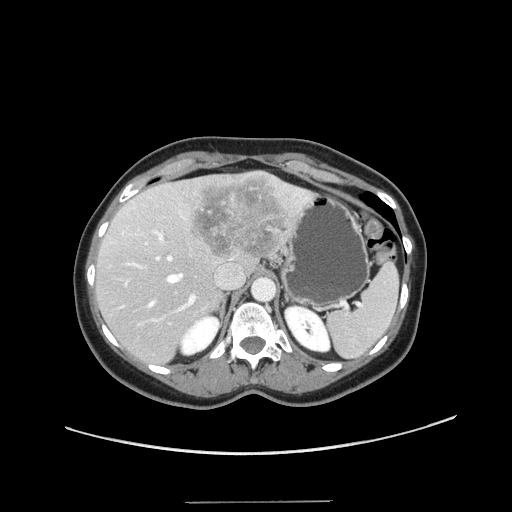 CT image; Liver
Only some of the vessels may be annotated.
{"hepatic_vessel": ["rect(149, 301, 153, 305)", "rect(153, 319, 157, 320)", "rect(155, 231, 162, 239)", "rect(127, 262, 138, 265)", "rect(216, 264, 243, 288)", "rect(125, 282, 126, 284)", "rect(168, 273, 181, 281)", "rect(168, 256, 171, 259)", "rect(157, 257, 159, 259)", "rect(179, 295, 196, 309)"], "liver_tumor": ["rect(188, 173, 293, 262)"]}